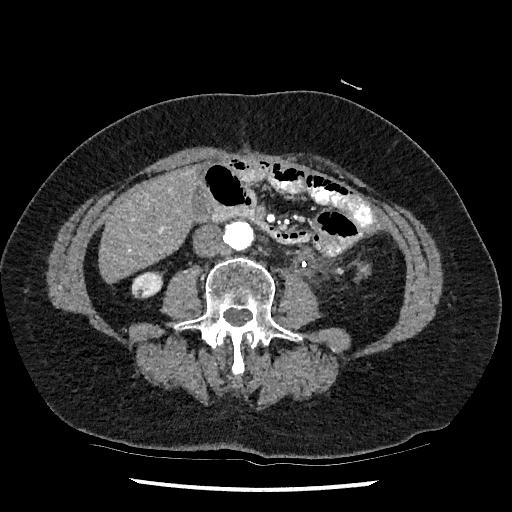
512x512 px, Liver, CT image
Liver: (left=99, top=167, right=198, bottom=282).
Kidney: (left=132, top=273, right=161, bottom=296).